Slice 32 of 147. Lower abdomen. Computed tomography.
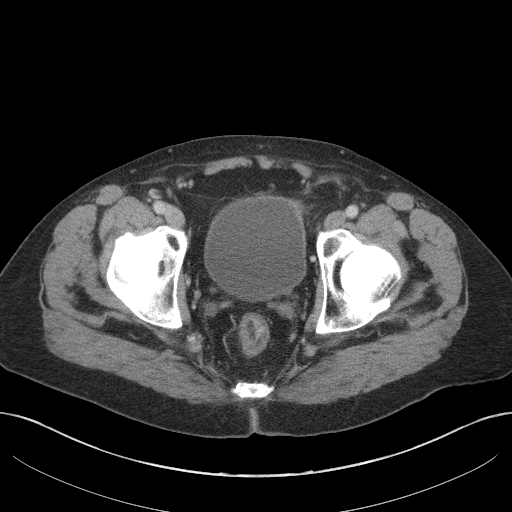 The urinary bladder is bounded by rect(205, 200, 304, 300).